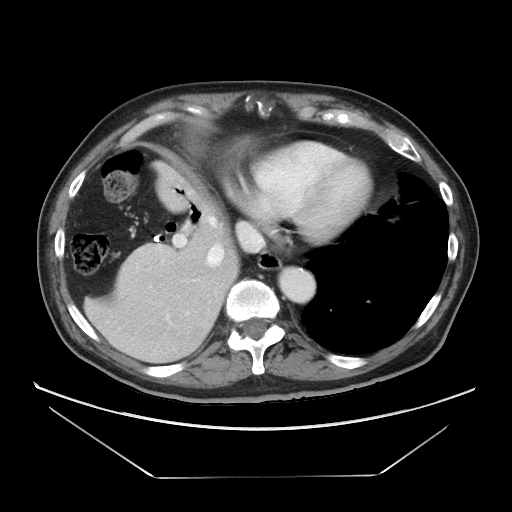
CT slice, 512x512
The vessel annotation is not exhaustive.
Findings:
* hepatic vessel: <bbox>206, 244, 223, 266</bbox>, <bbox>174, 233, 186, 246</bbox>, <bbox>168, 321, 171, 323</bbox>